CT slice; Slice 444/826; Abdomen
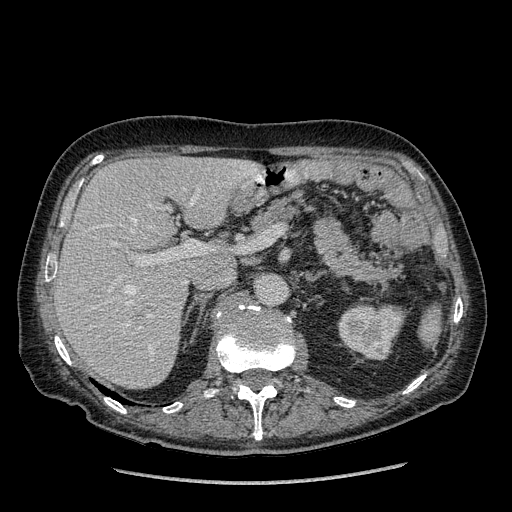 The liver is at [x1=55, y1=156, x2=257, y2=388]. The kidney is at [x1=338, y1=305, x2=404, y2=359].